Field of view 240 mm wide, 1.00 mm slice spacing. 240x240. Brain.
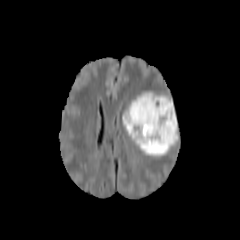
FLAIR MR image.
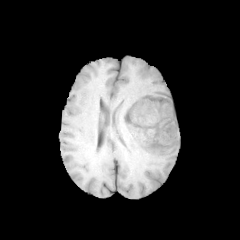
T1-weighted magnetic resonance of the same slice.
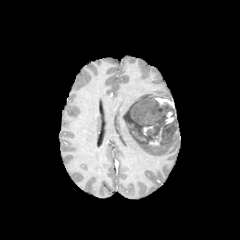
Same slice, post-contrast T1-weighted MRI.
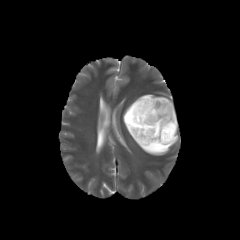
T2-weighted MRI.
edema: {"x1": 123, "y1": 91, "x2": 178, "y2": 156} | non-enhancing tumor core: {"x1": 125, "y1": 98, "x2": 178, "y2": 145} | enhancing tumor: {"x1": 165, "y1": 111, "x2": 174, "y2": 124}, {"x1": 148, "y1": 128, "x2": 162, "y2": 145}, {"x1": 153, "y1": 96, "x2": 173, "y2": 106}, {"x1": 142, "y1": 125, "x2": 154, "y2": 136}